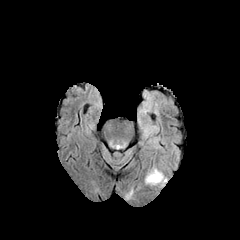
FLAIR magnetic resonance.
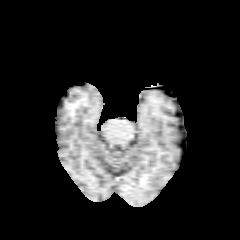
T1-weighted MR image of the same slice.
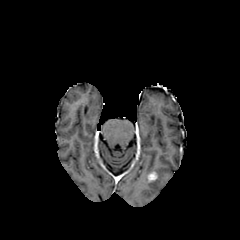
Same slice, post-contrast T1-weighted MR.
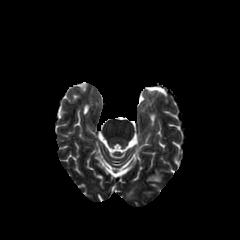
T2-weighted MR.
Head
enhancing_tumor:
  - (x1=148, y1=172, x2=157, y2=180)
edema:
  - (x1=145, y1=165, x2=166, y2=186)